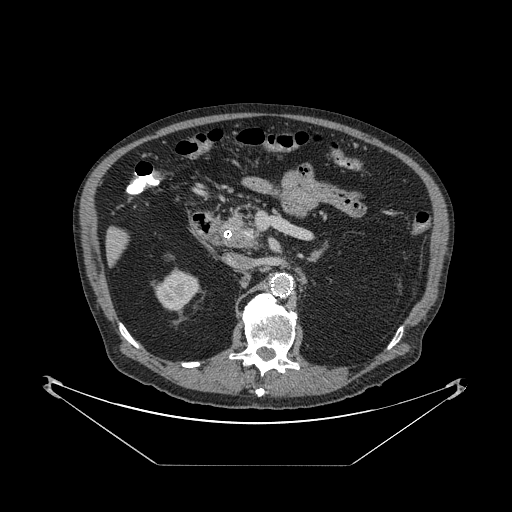 CT slice
Pancreas at 222,210,259,249.
Pancreatic tumor at 232,220,244,239.